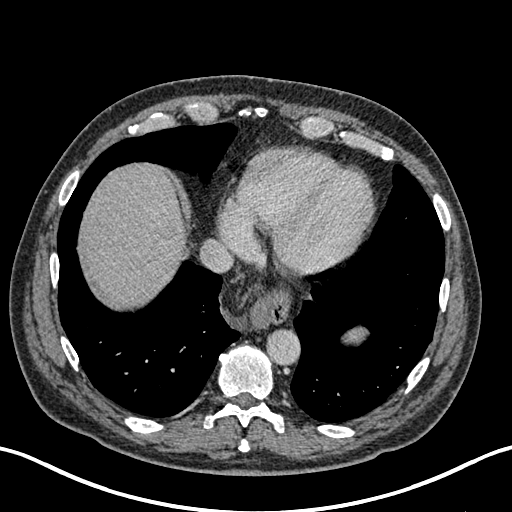
Computed tomography
The liver is at 80,163,184,308.